240x240 | Field of view 240x240 mm | Brain | Slice 95 of 155
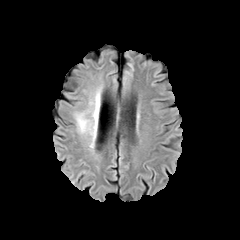
FLAIR MR.
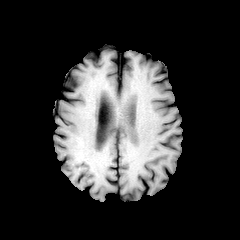
T1-weighted MR image of the same slice.
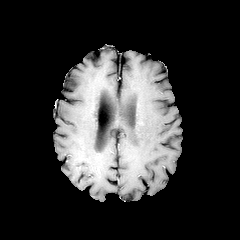
Same slice, post-contrast T1-weighted MRI.
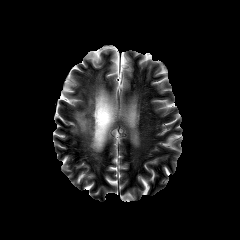
T2-weighted magnetic resonance.
- edema: (73,84,103,151)